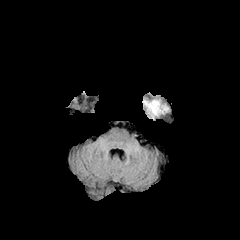
FLAIR MR image.
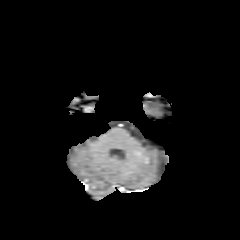
T1-weighted MRI.
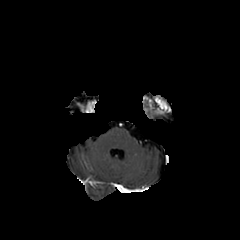
Post-contrast T1-weighted MR.
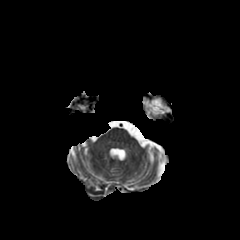
T2-weighted MR.
Image size 240x240.
Non-enhancing tumor core — {"x1": 146, "y1": 102, "x2": 157, "y2": 110}.
Enhancing tumor — {"x1": 147, "y1": 98, "x2": 166, "y2": 114}.